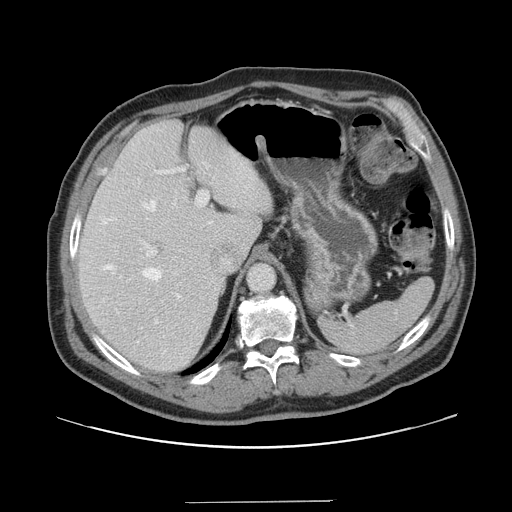

CT image
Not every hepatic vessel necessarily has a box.
* hepatic vessel: box(175, 293, 180, 298); box(143, 242, 156, 256); box(196, 191, 208, 206); box(102, 219, 112, 223); box(104, 265, 113, 269); box(155, 168, 184, 173); box(143, 268, 160, 279); box(143, 200, 155, 210)